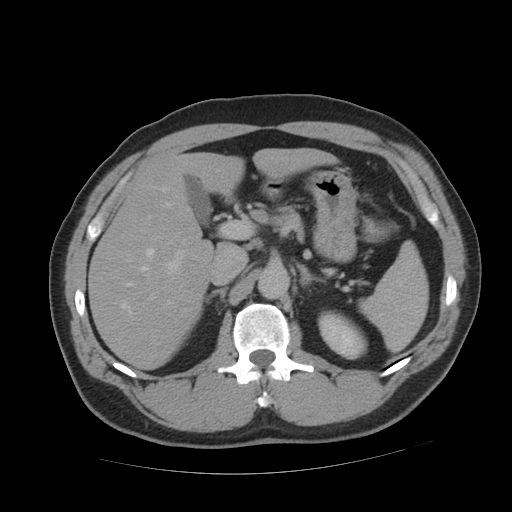 CT image, Image size 512x512, Liver
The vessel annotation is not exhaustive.
<segmentation>
  <hepatic_vessel>bbox(168, 250, 183, 274); bbox(122, 303, 126, 306); bbox(123, 282, 134, 285); bbox(138, 265, 148, 271); bbox(146, 248, 153, 254)</hepatic_vessel>
</segmentation>